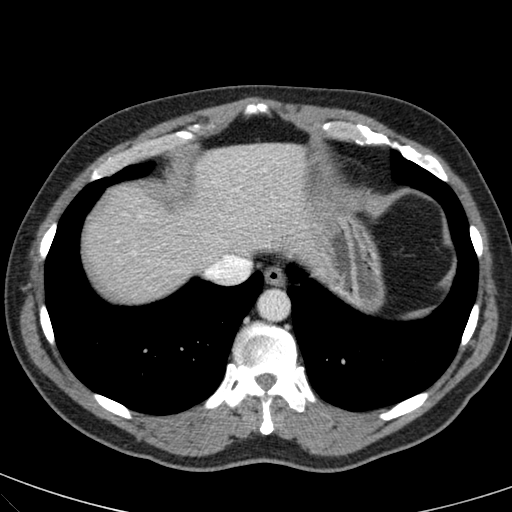

CT image. 512x512. Abdomen.

<segmentation>
  <liver>box(86, 142, 323, 299)</liver>
</segmentation>